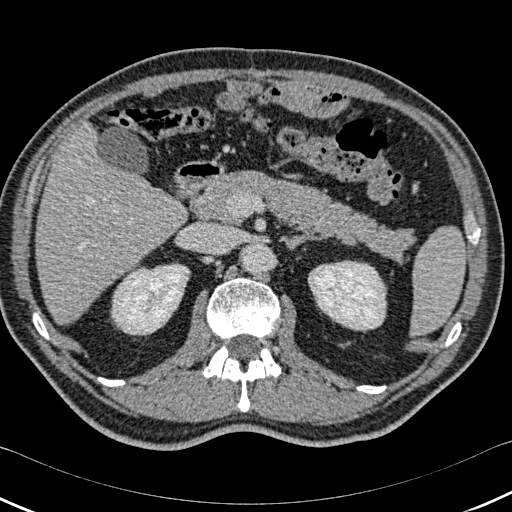 Computed tomography, 512x512
{"liver": ["bbox=[35, 125, 186, 324]"], "bone": ["bbox=[357, 386, 385, 393]", "bbox=[207, 278, 279, 340]", "bbox=[446, 323, 460, 345]", "bbox=[203, 346, 280, 411]", "bbox=[98, 378, 124, 386]", "bbox=[33, 313, 48, 338]", "bbox=[468, 229, 480, 243]"], "kidney": ["bbox=[112, 265, 188, 334]", "bbox=[308, 261, 385, 329]"]}